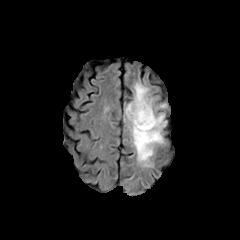
FLAIR MR.
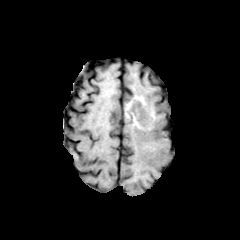
T1-weighted MRI.
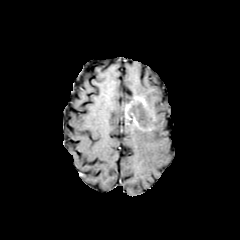
Post-contrast T1-weighted MRI.
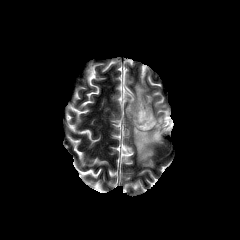
T2-weighted MRI of the same slice.
Image size 240x240, Head
Non-enhancing tumor core: 126, 101, 155, 130; 148, 118, 164, 131.
Enhancing tumor: 132, 96, 145, 105.
Edema: 125, 82, 167, 166.